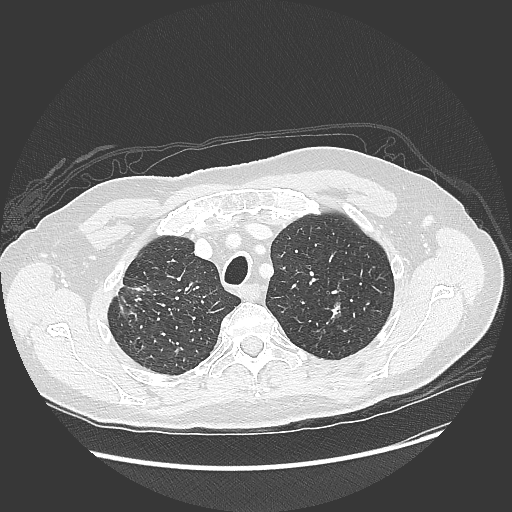 CT, Lung

lung tumor: 116:285:150:319